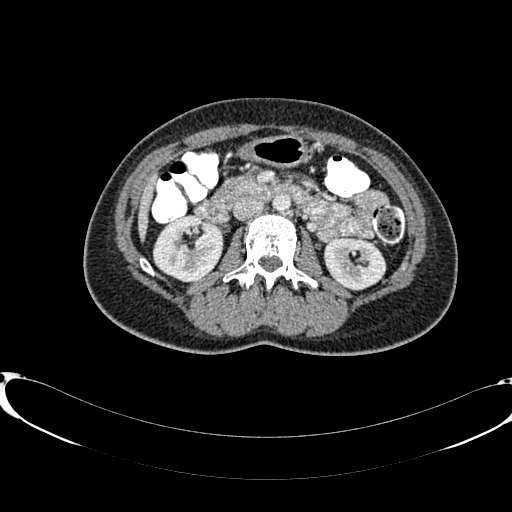 Computed tomography
The liver is located at l=138, t=175, r=155, b=240. 2 kidney regions are bounded by l=154, t=217, r=221, b=280; l=325, t=239, r=384, b=288.